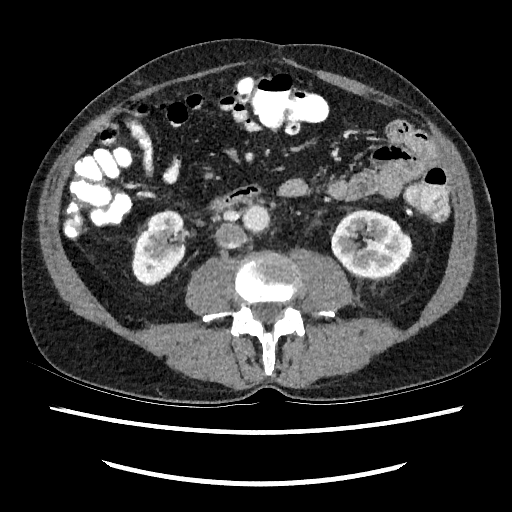

Computed tomography
2 kidney regions appear at [133,212,184,282], [332,211,410,277].